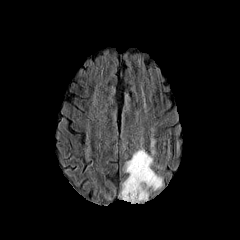
FLAIR magnetic resonance.
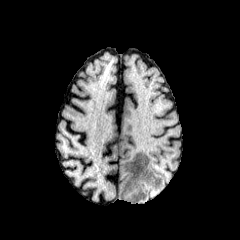
T1-weighted magnetic resonance of the same slice.
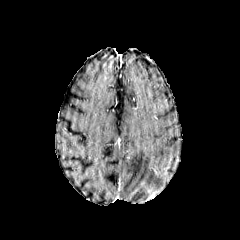
Same slice, post-contrast T1-weighted magnetic resonance.
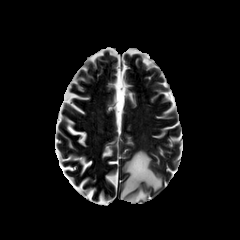
T2-weighted MR image.
<segmentation>
  <edema>{"x1": 118, "y1": 150, "x2": 163, "y2": 203}</edema>
</segmentation>